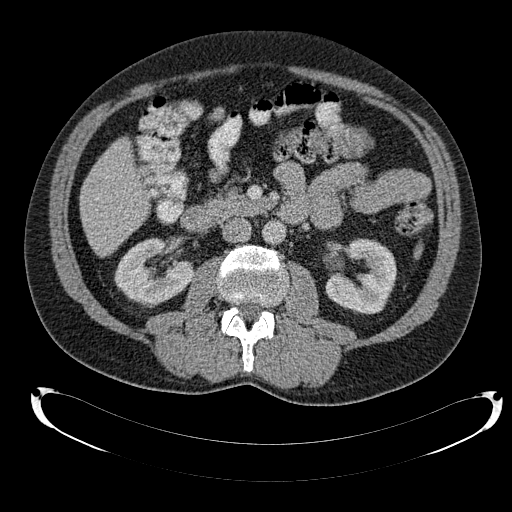 Abdomen | CT

The liver is located at <box>81,139,147,255</box>. 2 kidney regions are located at <box>115,239,193,303</box>, <box>326,239,395,313</box>.